Slice 76/155 | Image size 240x240 | Head
FLAIR MRI.
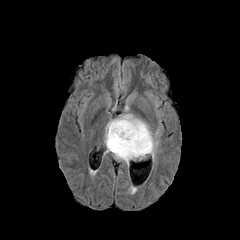
T1-weighted MR.
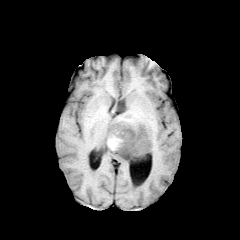
Post-contrast T1-weighted MRI.
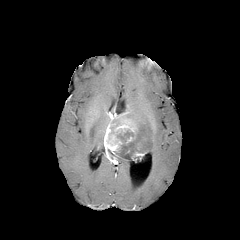
T2-weighted MR image.
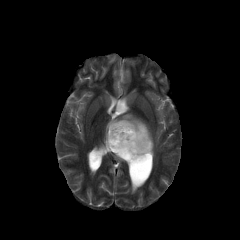
Edema at x1=112, y1=153, x2=130, y2=167; x1=117, y1=97, x2=159, y2=161.
Enhancing tumor at x1=132, y1=152, x2=145, y2=160; x1=104, y1=116, x2=138, y2=156.
Non-enhancing tumor core at x1=115, y1=125, x2=150, y2=161.